Slice 245/536; CT scan slice; Image size 512x512
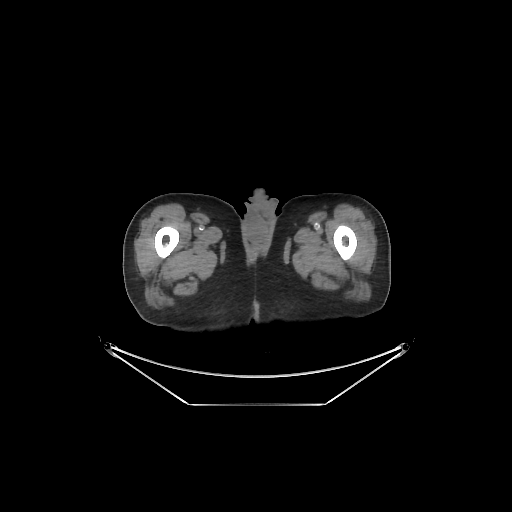

bone:
  - <bbox>333, 225, 356, 260</bbox>
  - <bbox>154, 224, 178, 258</bbox>